FLAIR magnetic resonance.
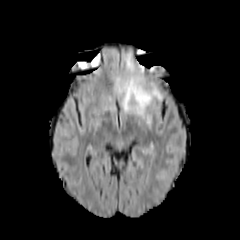
T1-weighted MR image.
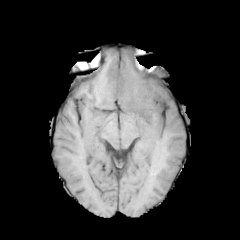
Post-contrast T1-weighted magnetic resonance.
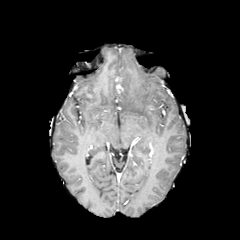
T2-weighted MR image.
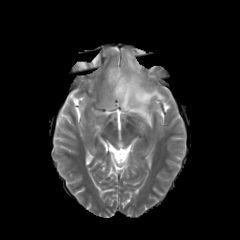
Head; Image size 240x240
Findings:
* edema: box(114, 53, 162, 124)